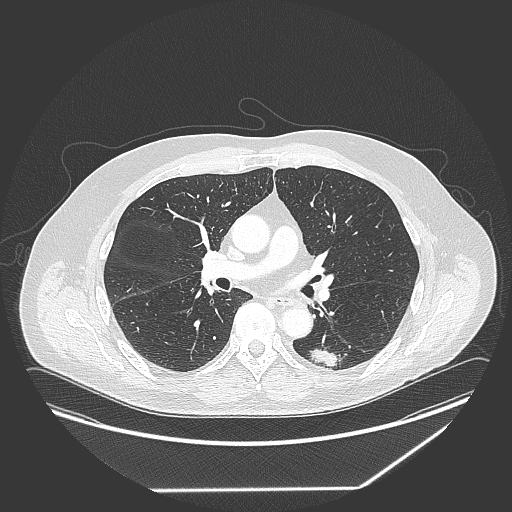

CT slice
Lung tumor = {"x1": 307, "y1": 346, "x2": 340, "y2": 368}.